Slice 333 of 536, Computed tomography

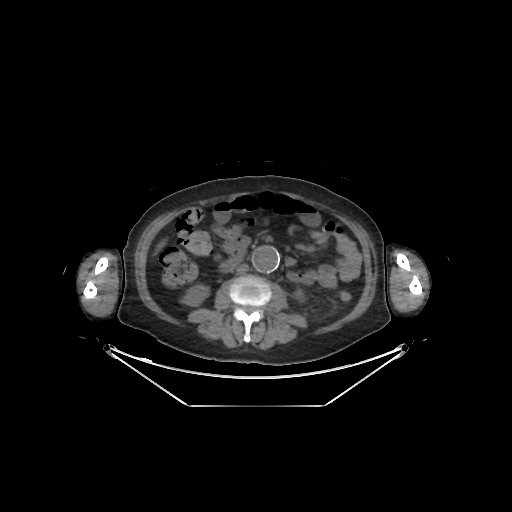
{"bone": ["box(95, 257, 107, 274)", "box(83, 279, 96, 299)", "box(230, 277, 270, 341)", "box(397, 253, 422, 296)"], "kidney": ["box(292, 289, 305, 302)", "box(180, 284, 209, 306)"]}